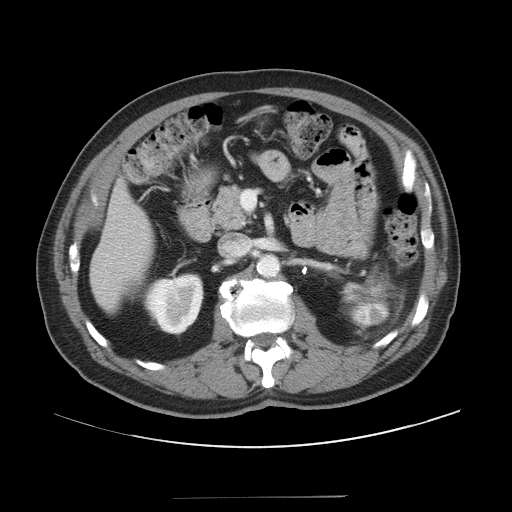

CT image

pancreas: rect(212, 185, 249, 230)